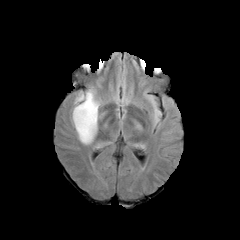
FLAIR MRI.
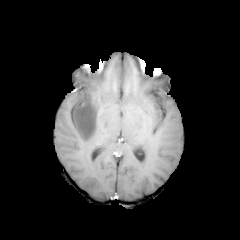
T1-weighted MR.
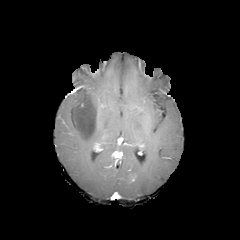
Post-contrast T1-weighted MR image.
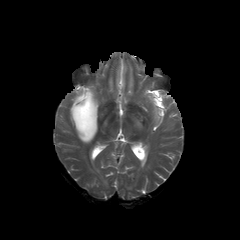
T2-weighted MR image of the same slice.
Image size 240x240. Brain.
3 edema regions appear at x1=64, y1=84, x2=102, y2=144; x1=93, y1=141, x2=106, y2=148; x1=147, y1=95, x2=161, y2=124. The non-enhancing tumor core appears at x1=72, y1=91, x2=95, y2=138.